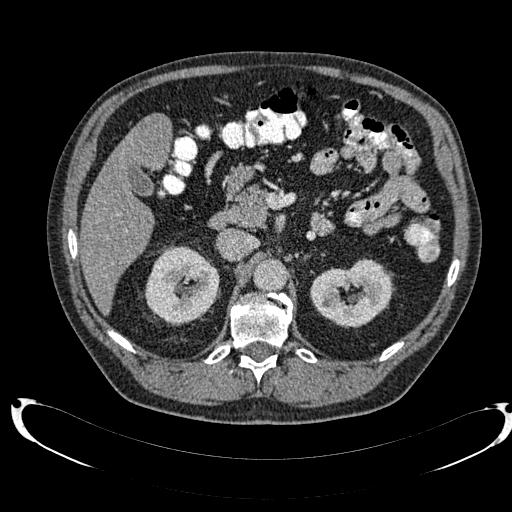

Liver | CT image | Image size 512x512

The liver is bounded by 81 114 170 315. 2 kidney regions are bounded by 310 259 392 327, 145 246 219 324.